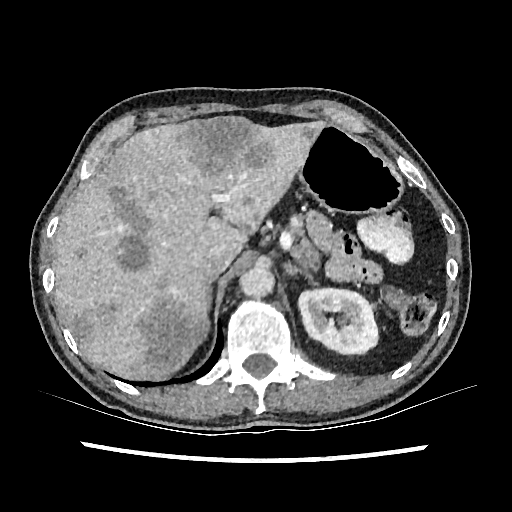

512x512; CT scan slice
liver: 54:120:328:377 | kidney: 299:288:377:353 | focal liver lesion: 74:247:86:259, 133:276:205:376, 108:186:153:272, 242:196:253:205, 71:305:115:340, 253:212:260:225, 302:127:315:139, 147:191:157:201, 178:117:274:177